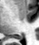

MRI

The posterior hippocampus lies within l=15, t=36, r=22, b=39.